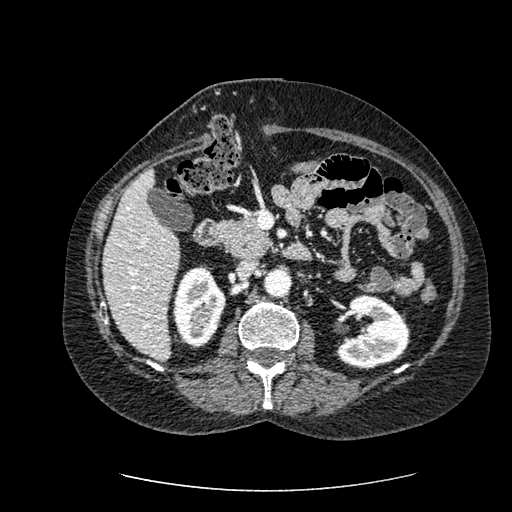 CT; Abdomen
Kidney: bounding box bbox=[338, 296, 408, 367]; bbox=[174, 268, 225, 346].
Liver: bounding box bbox=[102, 168, 179, 359].